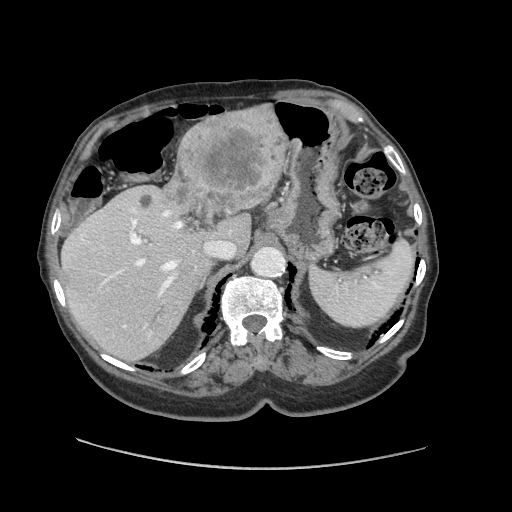 512x512 px; CT
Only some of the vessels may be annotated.
liver_tumor:
  - rect(170, 109, 281, 226)
hepatic_vessel:
  - rect(130, 233, 140, 244)
  - rect(159, 276, 172, 293)
  - rect(163, 211, 169, 216)
  - rect(204, 241, 235, 257)
  - rect(162, 260, 177, 270)
  - rect(174, 222, 182, 228)
  - rect(136, 259, 144, 264)